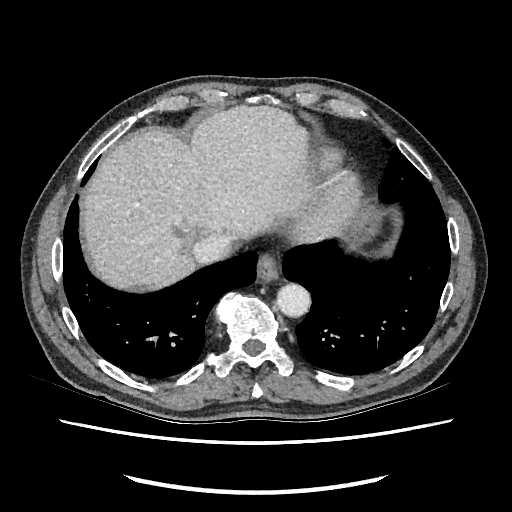

CT image; 512x512 px
2 liver lesion regions are bounded by region(129, 284, 150, 290); region(171, 222, 207, 253). The liver is at region(83, 107, 305, 290).